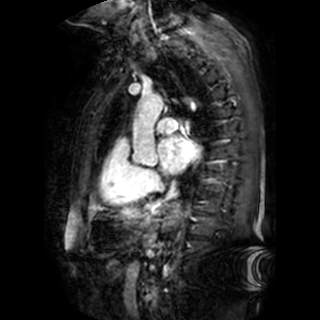
Image size 320x320. Cardiac. Magnetic resonance.

<segmentation>
  <left_atrium><bbox>158, 137, 200, 173</bbox></left_atrium>
</segmentation>